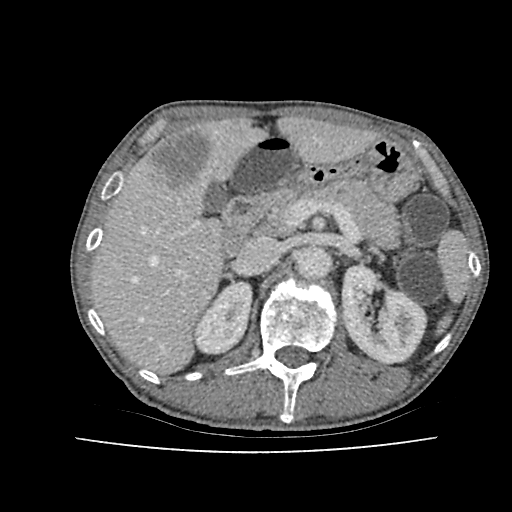
CT, Liver
Liver at l=93, t=120, r=260, b=370; l=280, t=119, r=370, b=161.
Kidney at l=196, t=283, r=250, b=352; l=342, t=267, r=425, b=362.
Hepatic lesion at l=150, t=131, r=210, b=185.